CT scan slice. Image size 512x512. Abdomen. 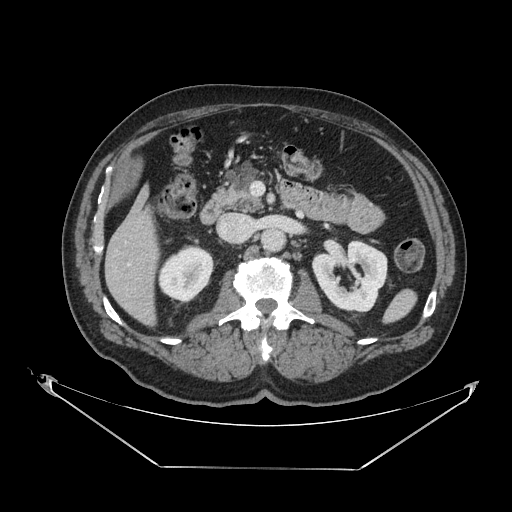 {"pancreas": ["212 162 263 214"], "pancreatic_tumor": ["232 163 256 191"]}